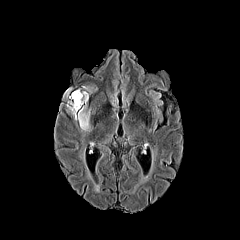
FLAIR MR image.
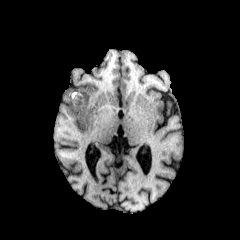
T1-weighted magnetic resonance.
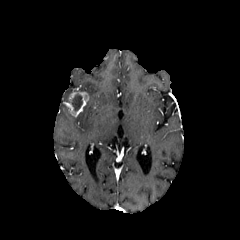
Post-contrast T1-weighted MR.
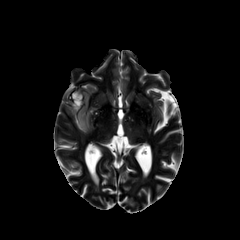
T2-weighted MR image.
Brain
• non-enhancing tumor core: box(72, 95, 82, 110)
• edema: box(74, 105, 91, 135); box(79, 86, 92, 93); box(62, 88, 72, 99)
• enhancing tumor: box(65, 88, 89, 118)